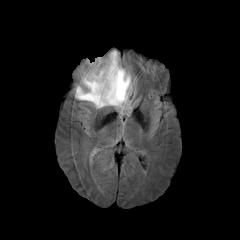
FLAIR MRI.
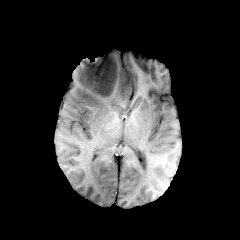
T1-weighted MR.
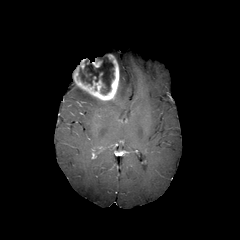
Post-contrast T1-weighted MR.
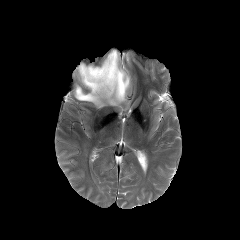
T2-weighted MR.
Head.
The edema is located at (left=73, top=49, right=135, bottom=117). The enhancing tumor is located at (left=73, top=54, right=119, bottom=102). The non-enhancing tumor core is at (left=78, top=53, right=114, bottom=94).